Slice 16/35, Hippocampus, MRI slice, Image size 35x53
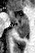

• posterior hippocampus: (left=14, top=24, right=28, bottom=38)
• anterior hippocampus: (left=8, top=10, right=28, bottom=23)